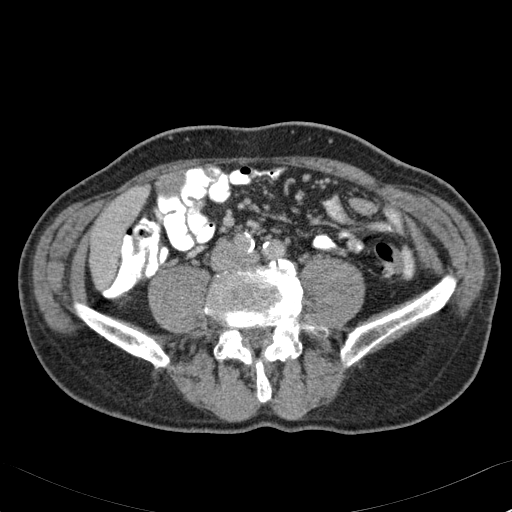
Computed tomography
Liver — (90,198,135,286), (122,185,146,212).